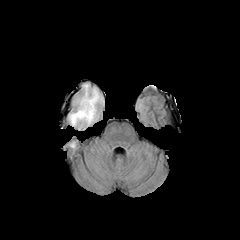
FLAIR MR image.
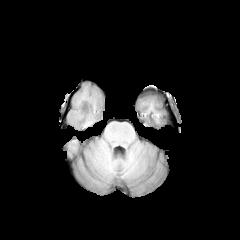
Same slice, T1-weighted MR image.
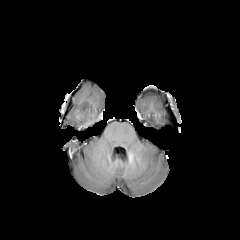
Post-contrast T1-weighted MR of the same slice.
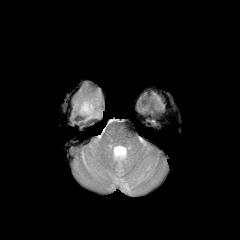
Same slice, T2-weighted magnetic resonance.
Head, 240x240
Edema at (70,84,101,128).